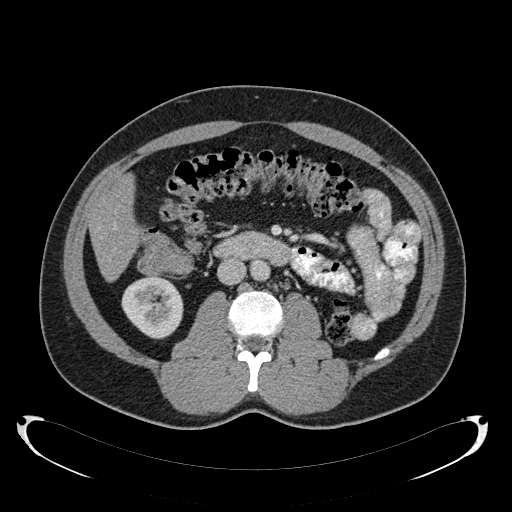
Computed tomography, Abdomen

• kidney: x1=122, y1=277, x2=182, y2=337
• liver: x1=90, y1=174, x2=137, y2=279